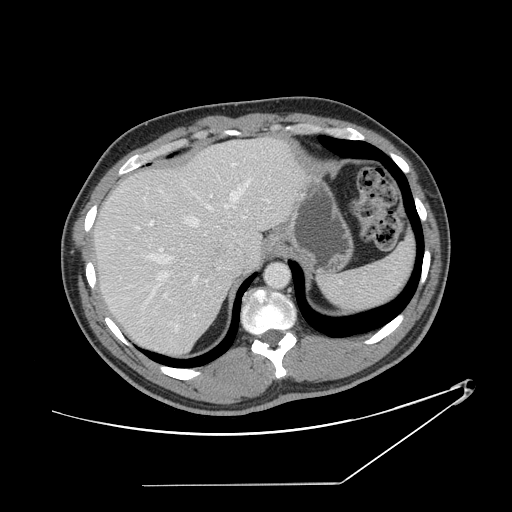
CT scan slice | 512x512 px | Liver

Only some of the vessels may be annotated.
Principal 15 of 21 hepatic vessel regions: bounding box bbox=[143, 197, 145, 200]; bbox=[175, 322, 177, 331]; bbox=[232, 163, 236, 166]; bbox=[229, 181, 249, 208]; bbox=[192, 314, 194, 316]; bbox=[266, 200, 269, 202]; bbox=[225, 204, 229, 207]; bbox=[164, 294, 166, 296]; bbox=[186, 217, 198, 226]; bbox=[207, 205, 211, 209]; bbox=[146, 248, 173, 263]; bbox=[243, 215, 246, 217]; bbox=[193, 276, 197, 281]; bbox=[150, 271, 172, 297]; bbox=[150, 220, 153, 224].